Slice index 44; CT scan slice; 512x512
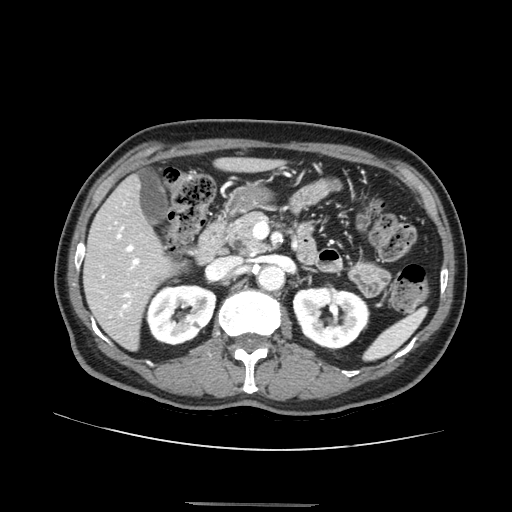
pancreas: (231,213,267,253)